FLAIR MR image.
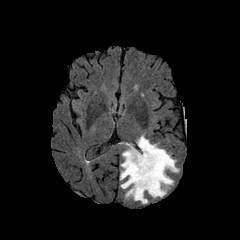
T1-weighted MR.
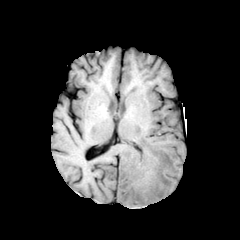
Post-contrast T1-weighted magnetic resonance.
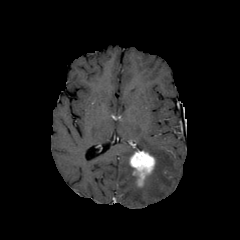
T2-weighted MR image.
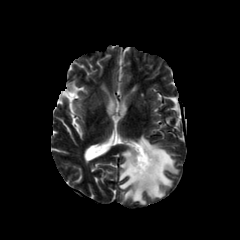
Head.
enhancing_tumor:
  - l=128, t=149, r=156, b=188
edema:
  - l=119, t=134, r=179, b=204